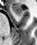
MR image | Medial temporal lobe
Anterior hippocampus = <box>11,5,22,15</box>.